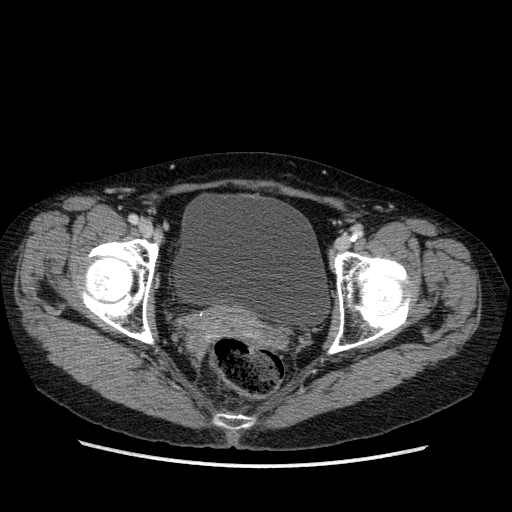
Computed tomography.
{
  "urinary_bladder": [
    "box(170, 193, 330, 328)"
  ]
}